CT scan slice | Field of view 388 mm wide, 5.00 mm slice spacing 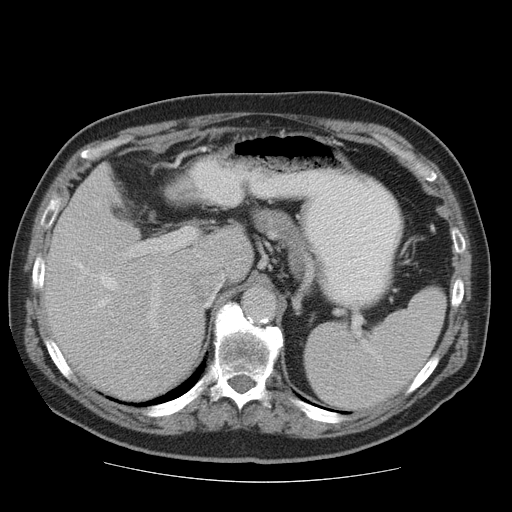

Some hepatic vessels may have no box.
Hepatic vessel at x1=204 y1=298 x2=211 y2=306, x1=122 y1=227 x2=195 y2=257, x1=117 y1=260 x2=119 y2=262, x1=94 y1=244 x2=102 y2=250, x1=88 y1=294 x2=111 y2=311, x1=91 y1=275 x2=94 y2=276, x1=87 y1=320 x2=92 y2=322, x1=147 y1=269 x2=160 y2=333, x1=100 y1=269 x2=116 y2=289, x1=73 y1=257 x2=89 y2=273, x1=80 y1=326 x2=83 y2=330, x1=159 y1=258 x2=161 y2=266.